Liver | CT slice | 512x512 | Slice index 588 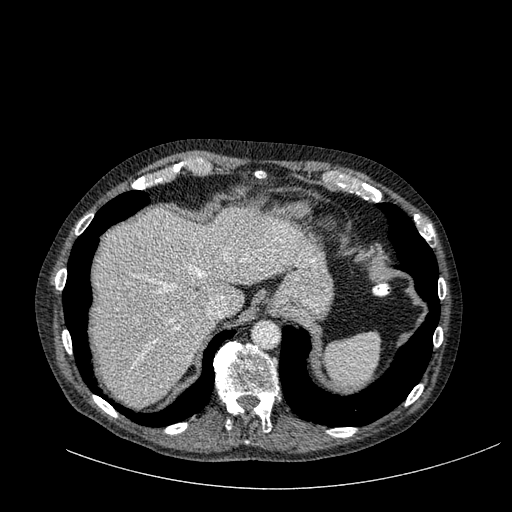
The liver is bounded by 93:208:299:405.